Field of view 240 mm wide, 1.00 mm slice spacing
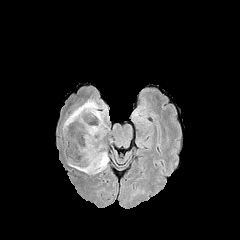
FLAIR MRI.
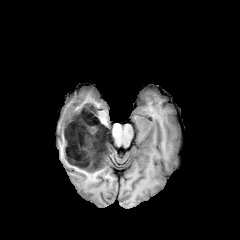
Same slice, T1-weighted magnetic resonance.
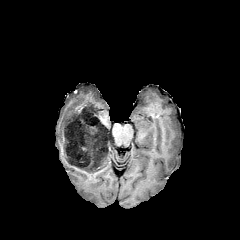
Post-contrast T1-weighted MRI of the same slice.
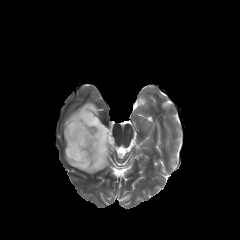
T2-weighted MR image.
{"non-enhancing_tumor_core": ["box=[65, 106, 112, 169]"], "edema": ["box=[81, 100, 102, 122]", "box=[64, 107, 80, 126]", "box=[68, 153, 109, 174]"]}